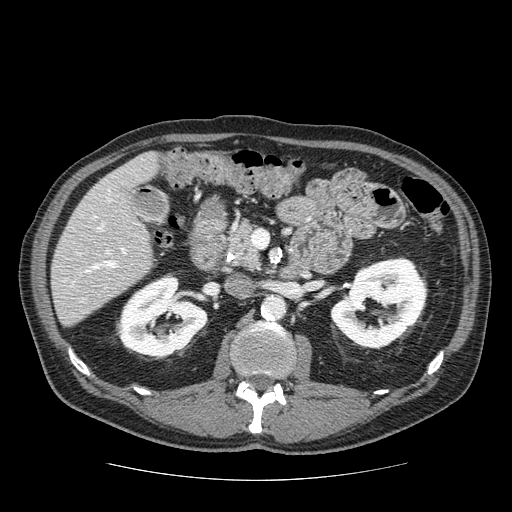

CT scan slice.

Segmented structures:
* pancreas: l=226, t=220, r=260, b=272